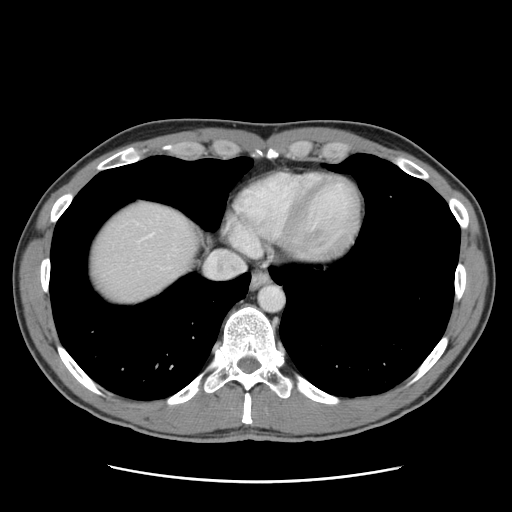 CT image | Image size 512x512
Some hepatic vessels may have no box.
{
  "hepatic_vessel": [
    "rect(144, 234, 152, 237)"
  ]
}